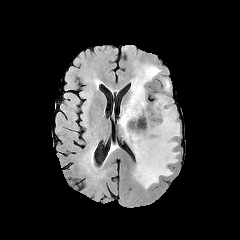
FLAIR MRI.
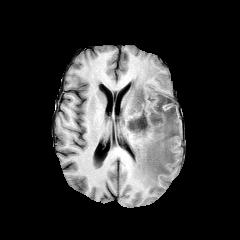
T1-weighted magnetic resonance of the same slice.
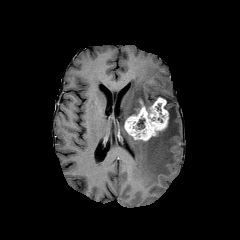
Same slice, post-contrast T1-weighted MR.
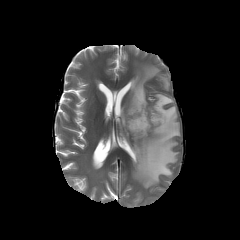
Same slice, T2-weighted MR.
Brain, 240x240
- non-enhancing tumor core: (128, 95, 146, 117), (135, 117, 145, 130), (155, 106, 174, 137)
- edema: (165, 96, 174, 108), (163, 80, 169, 89), (118, 64, 179, 188)
- enhancing tumor: (124, 97, 168, 140)